Field of view 32x49 mm; Image size 32x49; MRI slice

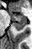
Anterior hippocampus — 9:13:26:21.
Posterior hippocampus — 14:22:26:30.